CT scan slice | Field of view 367x367 mm
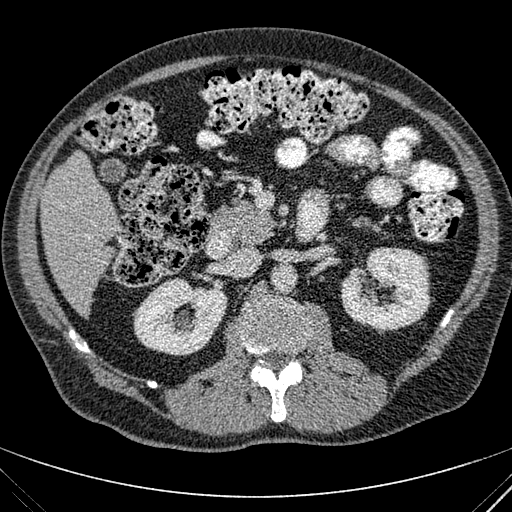
{"kidney": ["(left=341, top=248, right=429, bottom=329)", "(left=134, top=278, right=226, bottom=354)"], "liver": ["(left=41, top=152, right=116, bottom=316)"]}